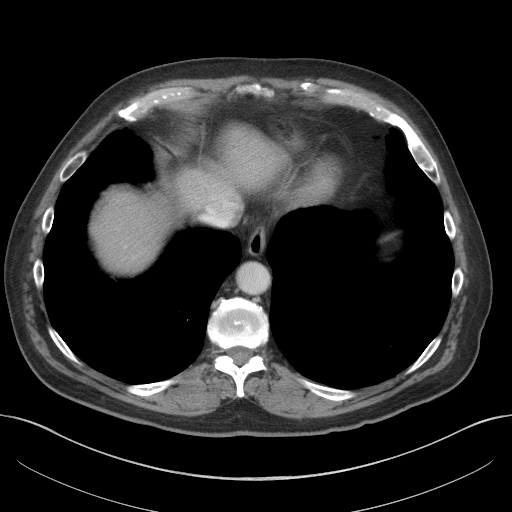 CT. 512x512.

Annotated regions:
• liver: 91:121:264:273